FLAIR magnetic resonance.
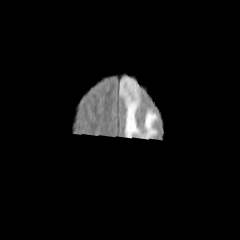
T1-weighted MRI.
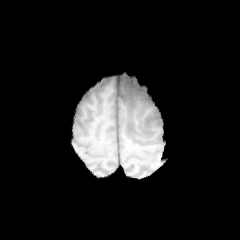
Post-contrast T1-weighted MR.
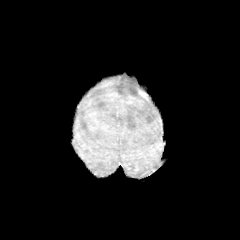
T2-weighted magnetic resonance.
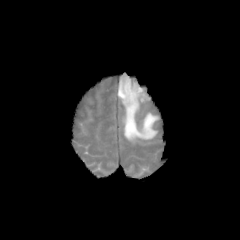
240x240
edema: box(118, 74, 158, 141)